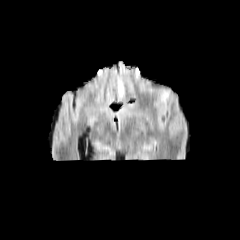
FLAIR MR.
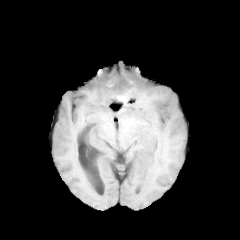
T1-weighted MR.
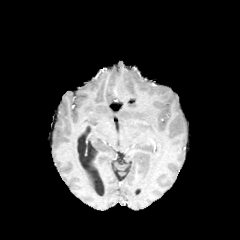
Post-contrast T1-weighted MR.
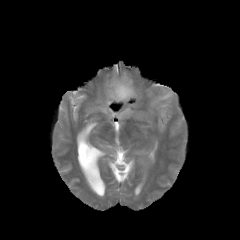
Same slice, T2-weighted MRI.
edema:
  - l=115, t=81, r=132, b=102
  - l=154, t=92, r=170, b=98